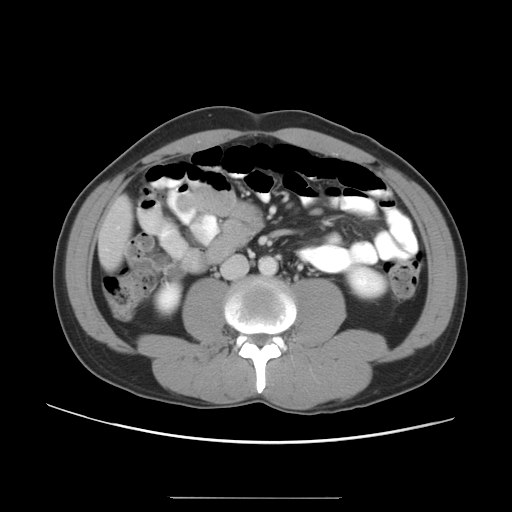
CT slice, Image size 512x512, Abdomen
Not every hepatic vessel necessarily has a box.
Hepatic vessel: bounding box l=106, t=248, r=107, b=250.